CT scan slice; Slice 73 of 81; Liver; 512x512 px

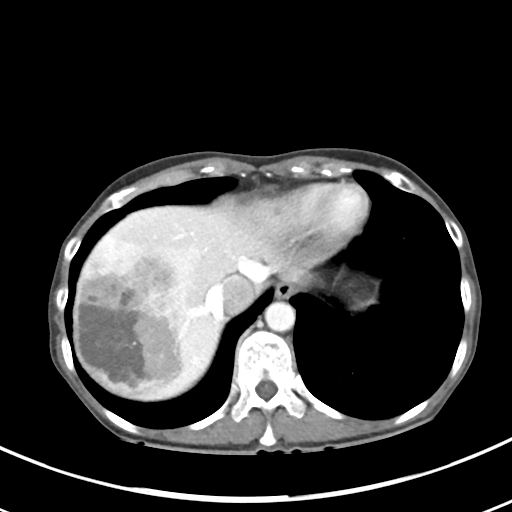
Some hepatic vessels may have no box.
{
  "hepatic_vessel": [
    "x1=193 y1=358 x2=197 y2=362",
    "x1=207 y1=291 x2=220 y2=316",
    "x1=194 y1=308 x2=205 y2=313",
    "x1=238 y1=257 x2=266 y2=272"
  ],
  "liver_tumor": [
    "x1=75 y1=244 x2=186 y2=400"
  ]
}